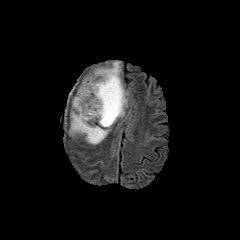
FLAIR MRI.
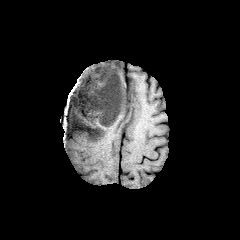
Same slice, T1-weighted MR.
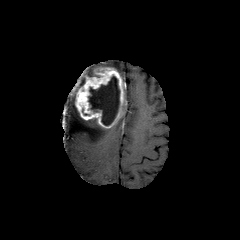
Same slice, post-contrast T1-weighted MR image.
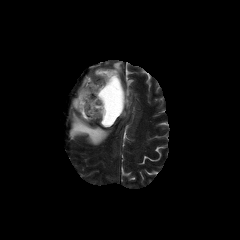
T2-weighted magnetic resonance.
Image size 240x240
Edema: bounding box (120,88,130,118), (69,98,111,145), (111,61,121,76).
Non-enhancing tumor core: bounding box (89,76,119,125).
Enhancing tumor: bounding box (74,65,128,128).